Field of view 496 mm wide, 5.00 mm slice spacing. Computed tomography. Image size 512x512. 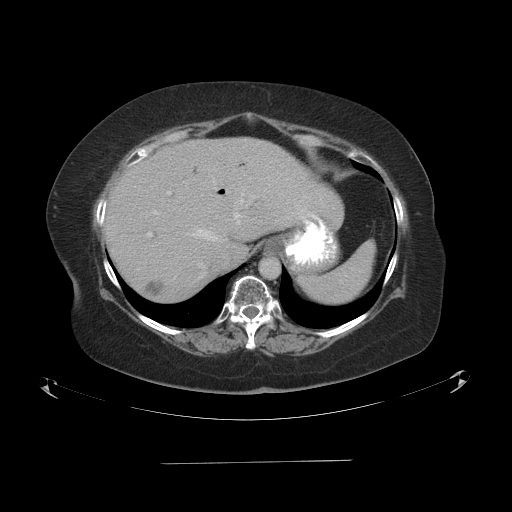
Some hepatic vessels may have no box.
5 hepatic vessel regions appear at 234 213 240 224, 214 197 219 205, 200 169 222 196, 190 228 220 241, 147 232 151 235. The liver tumor lies within 144 277 165 299.